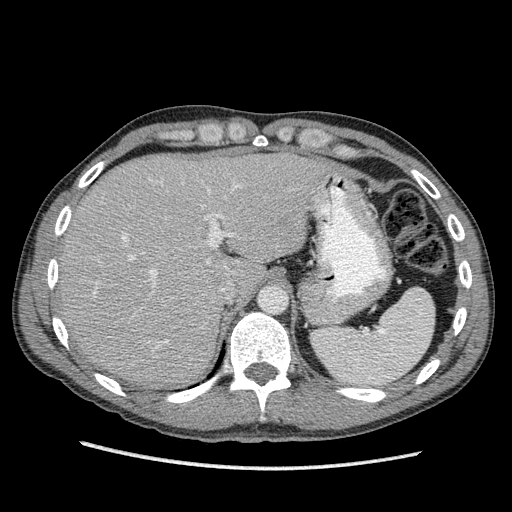
CT
liver:
  - left=56, top=147, right=327, bottom=388